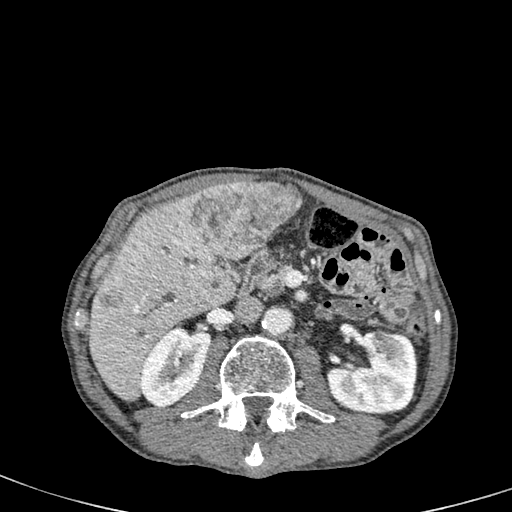 CT image. Liver.

{"kidney": ["<bbox>140, 328, 210, 406</bbox>", "<bbox>328, 326, 415, 412</bbox>"], "focal_liver_lesion": ["<bbox>193, 181, 301, 259</bbox>", "<bbox>101, 291, 123, 307</bbox>"], "liver": ["<bbox>89, 195, 235, 400</bbox>", "<bbox>282, 184, 301, 198</bbox>"]}